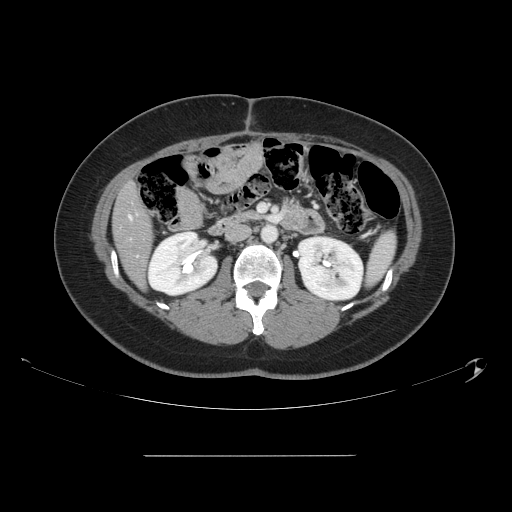

Computed tomography; Liver

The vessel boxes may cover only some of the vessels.
Hepatic vessel at bbox=[129, 215, 131, 219].